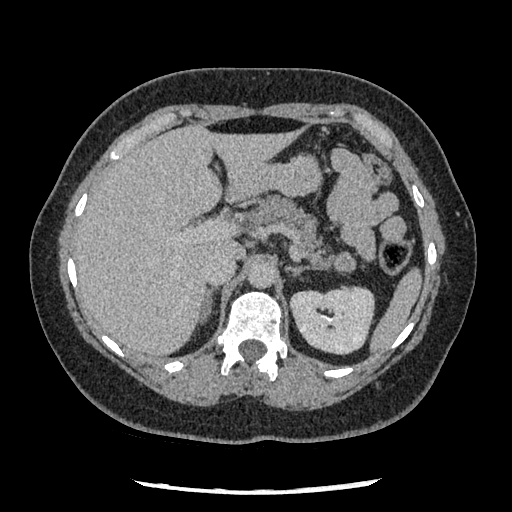

CT scan slice
The pancreatic tumor is bounded by [336, 252, 356, 273]. The pancreas is bounded by [252, 196, 339, 269].